FLAIR magnetic resonance.
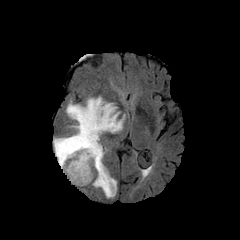
T1-weighted magnetic resonance.
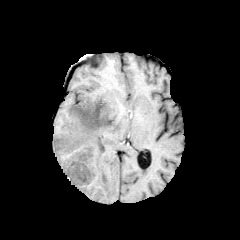
Post-contrast T1-weighted MR.
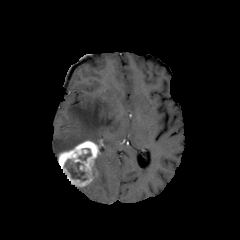
T2-weighted MRI.
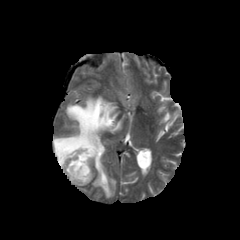
240x240 px.
The enhancing tumor lies within (left=58, top=140, right=100, bottom=186). The edema lies within (left=53, top=96, right=125, bottom=198). The non-enhancing tumor core lies within (left=68, top=166, right=86, bottom=180).